FLAIR MR image.
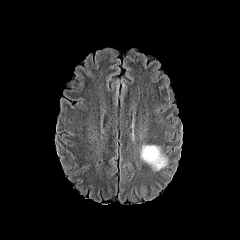
T1-weighted MR.
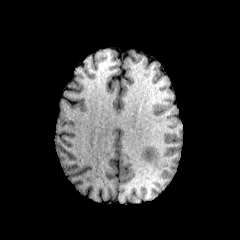
Post-contrast T1-weighted MRI.
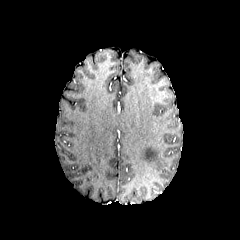
T2-weighted MR.
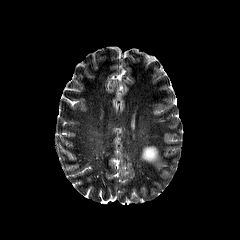
Brain.
<segmentation>
  <edema>l=140, t=146, r=166, b=169</edema>
</segmentation>